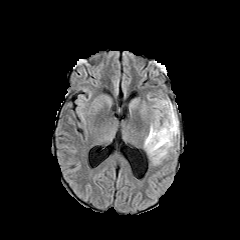
FLAIR MR.
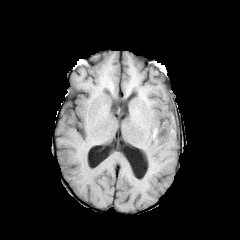
T1-weighted magnetic resonance of the same slice.
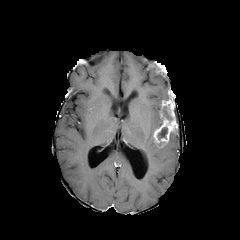
Post-contrast T1-weighted MR image.
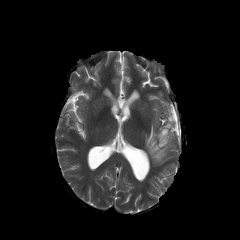
T2-weighted MR image.
Head
Annotated regions:
• enhancing tumor: x1=154, y1=100, x2=177, y2=143
• edema: x1=144, y1=100, x2=179, y2=163
• non-enhancing tumor core: x1=154, y1=127, x2=167, y2=146